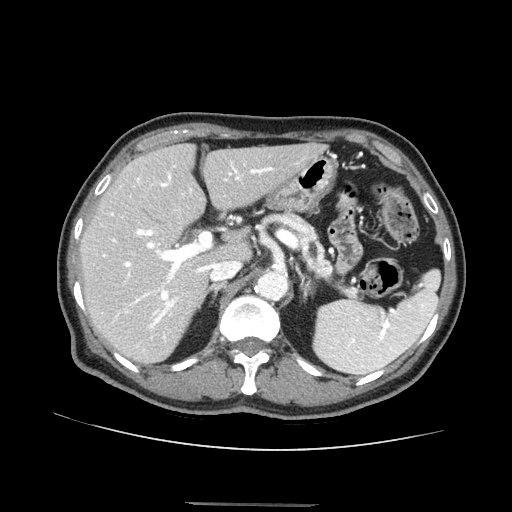

CT image
<segmentation>
  <pancreas><box>342,286,356,297</box>, <box>284,215,331,279</box></pancreas>
</segmentation>